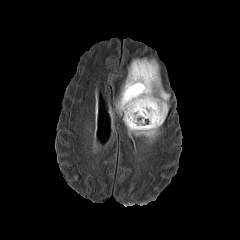
FLAIR MR.
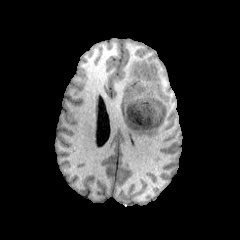
T1-weighted MR.
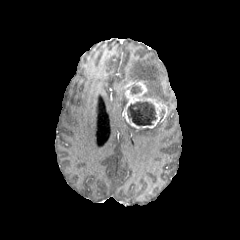
Post-contrast T1-weighted MRI of the same slice.
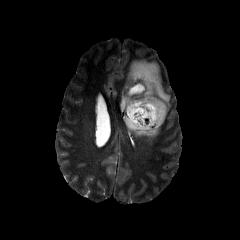
Same slice, T2-weighted magnetic resonance.
Brain
Enhancing tumor at rect(123, 81, 168, 128).
Non-enhancing tumor core at rect(127, 101, 156, 126); rect(127, 84, 141, 94).
Edema at rect(116, 89, 129, 109); rect(126, 58, 170, 110); rect(123, 114, 162, 143).